CT scan slice. 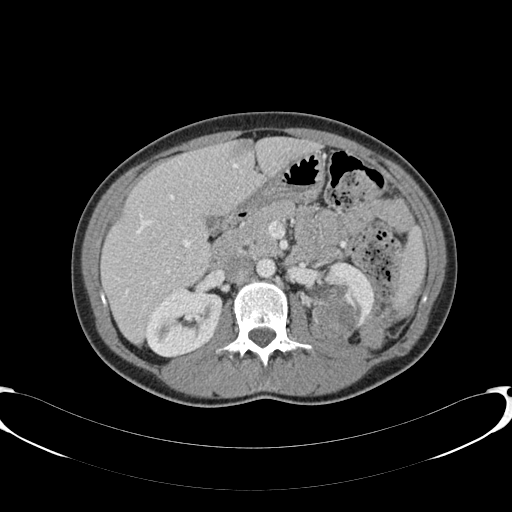

Hepatic lesion at x1=231, y1=140, x2=251, y2=155.
Liver at x1=102, y1=137, x2=319, y2=342.
Kidney at x1=311, y1=263, x2=373, y2=350; x1=146, y1=283, x2=221, y2=355.